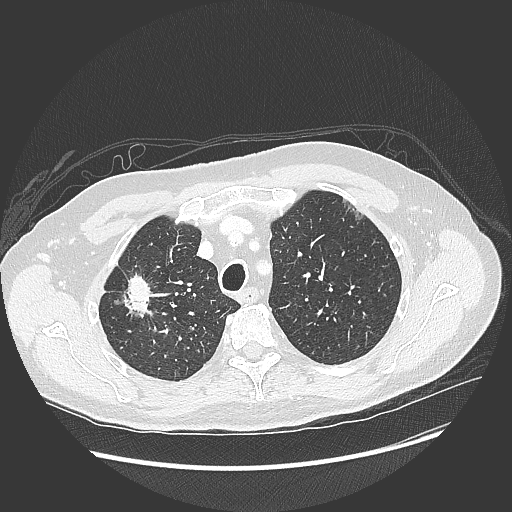 CT slice. Thorax. 512x512.
The lung tumor lies within 113:265:153:318.